Computed tomography, Image size 512x512 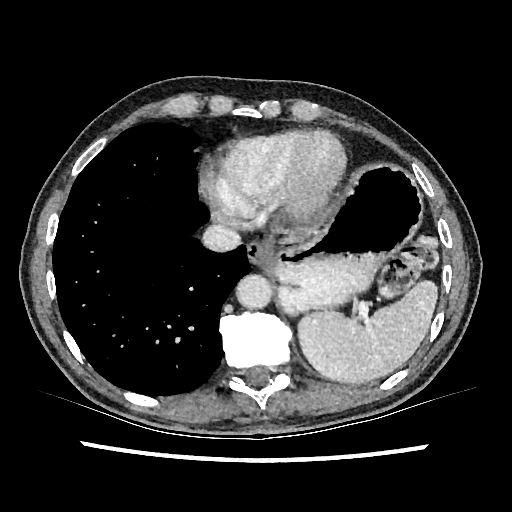

liver:
  - x1=277 y1=233 x2=303 y2=245